Slice 102 of 155
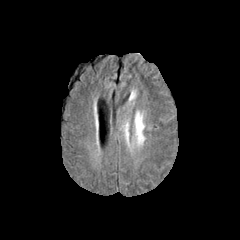
FLAIR MR.
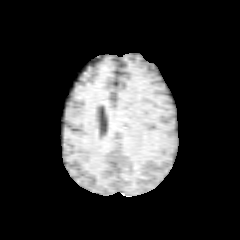
T1-weighted MRI.
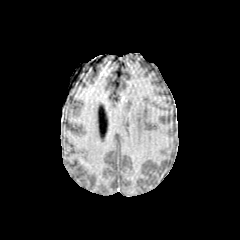
Same slice, post-contrast T1-weighted MR image.
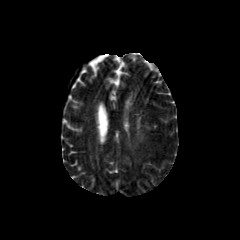
Same slice, T2-weighted magnetic resonance.
The edema lies within 135 112 144 142.